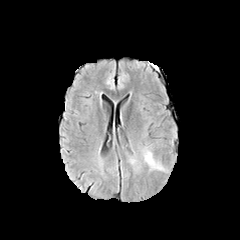
FLAIR magnetic resonance.
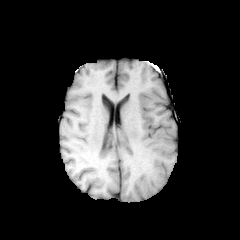
Same slice, T1-weighted MR image.
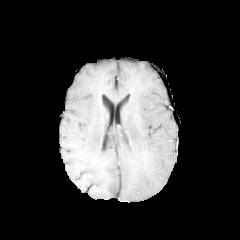
Post-contrast T1-weighted MR image.
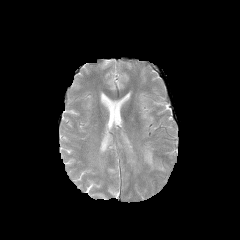
Same slice, T2-weighted MRI.
240x240
Edema: bounding box region(139, 144, 168, 172).